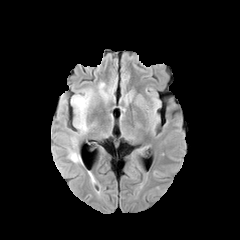
FLAIR magnetic resonance.
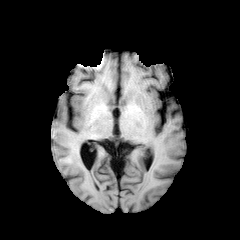
T1-weighted magnetic resonance of the same slice.
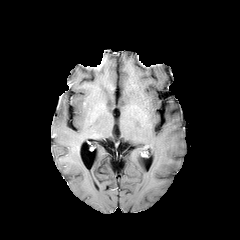
Same slice, post-contrast T1-weighted MRI.
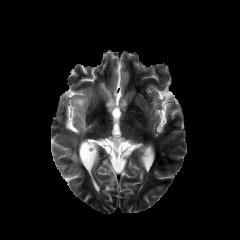
T2-weighted MR image.
240x240 px
3 edema regions appear at bbox=[66, 137, 81, 163]; bbox=[59, 87, 93, 134]; bbox=[97, 82, 113, 100].